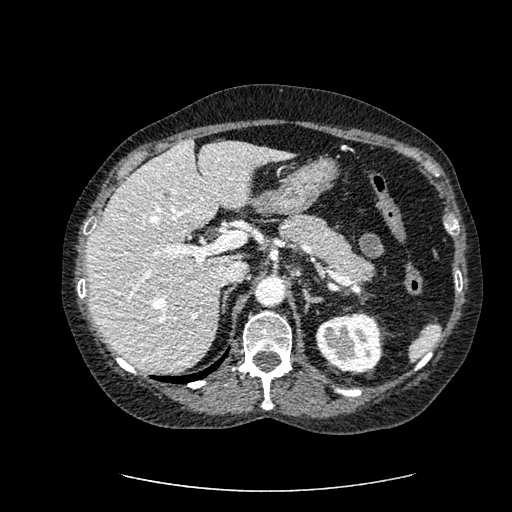
Liver. CT. Kidney = l=316, t=314, r=380, b=372.
Hepatic lesion = l=163, t=191, r=171, b=199.
Liver = l=86, t=139, r=296, b=371.